FLAIR MRI.
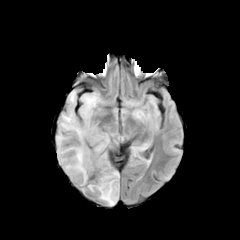
T1-weighted MRI.
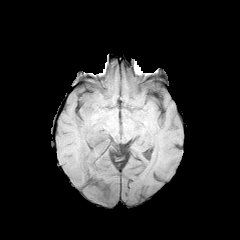
Post-contrast T1-weighted MRI.
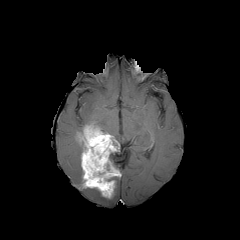
T2-weighted MR image.
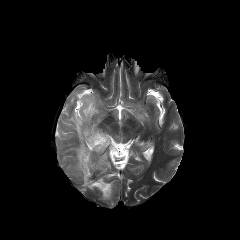
Head | 240x240 px
{"enhancing_tumor": ["78,125,119,197"], "edema": ["56,90,101,181", "131,109,143,118", "99,177,119,204"], "non-enhancing_tumor_core": ["76,124,87,167", "91,170,101,177", "104,158,117,172"]}